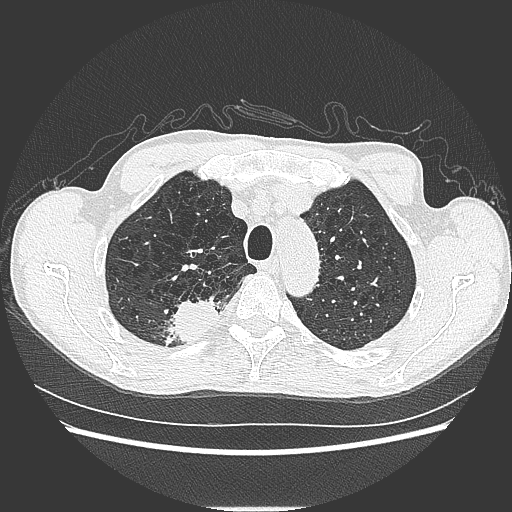 Chest | CT slice | Image size 512x512
Lung tumor = [160, 289, 231, 346].